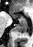
Medial temporal lobe | Image size 33x47 | MR
anterior hippocampus: bbox=[18, 16, 26, 20]; bbox=[12, 15, 15, 18] | posterior hippocampus: bbox=[16, 21, 27, 34]